Slice 79/155
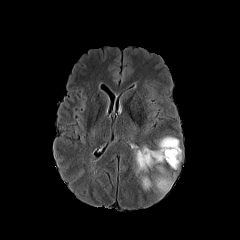
FLAIR MRI.
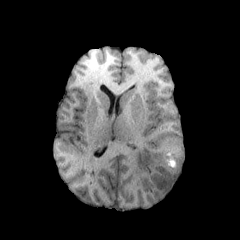
T1-weighted magnetic resonance of the same slice.
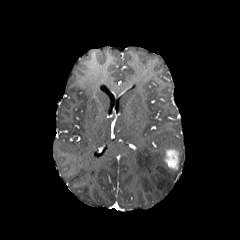
Same slice, post-contrast T1-weighted MR.
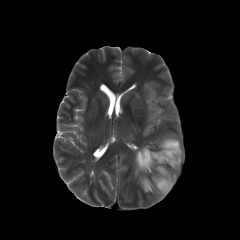
T2-weighted magnetic resonance of the same slice.
Segmented structures:
• edema: box=[134, 136, 181, 195]
• enhancing tumor: box=[163, 148, 179, 171]